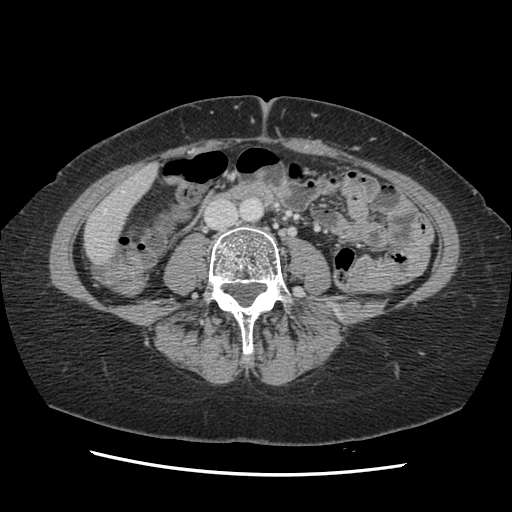
Liver; CT slice; Image size 512x512
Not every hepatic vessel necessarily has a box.
Annotated regions:
- hepatic vessel: <box>104,210,105,212</box>